FLAIR magnetic resonance.
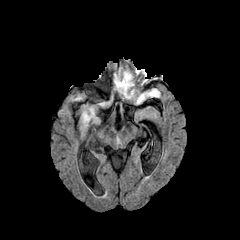
T1-weighted MR.
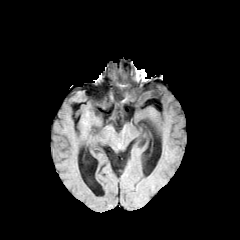
Post-contrast T1-weighted MRI.
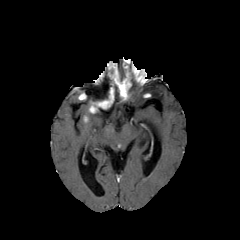
T2-weighted MR image.
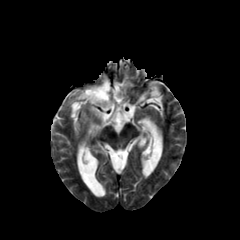
Image size 240x240
Enhancing tumor — 115 74 131 98.
Edema — 128 69 143 86, 132 88 160 104, 113 68 121 79.
Non-enhancing tumor core — 89 80 119 113, 119 69 128 81.